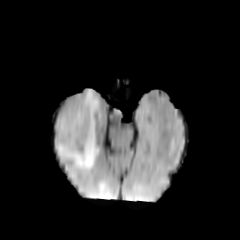
FLAIR MR.
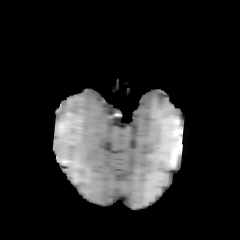
T1-weighted magnetic resonance of the same slice.
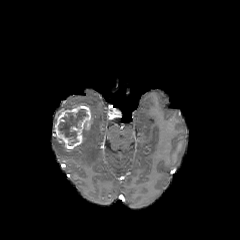
Post-contrast T1-weighted MR.
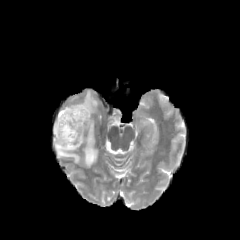
T2-weighted MR image of the same slice.
enhancing_tumor:
  - [54,104,92,150]
non-enhancing_tumor_core:
  - [57,109,86,139]
edema:
  - [54,89,99,168]